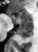 Hippocampus; MRI slice
posterior hippocampus: 18 24 32 38 | anterior hippocampus: 8 10 31 23